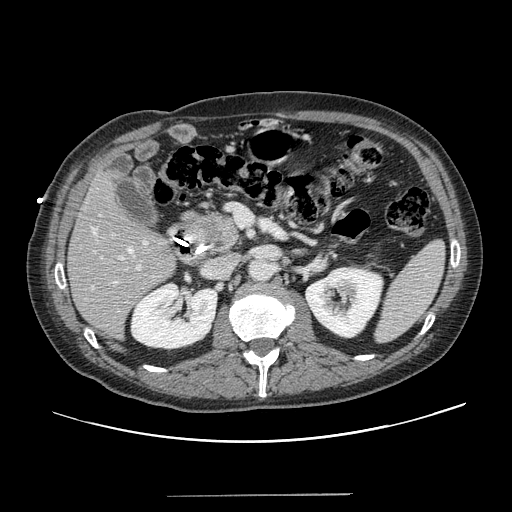 512x512 px, CT slice, Abdomen
The pancreas is at region(183, 211, 241, 256). The pancreatic tumor lies within region(199, 216, 231, 238).